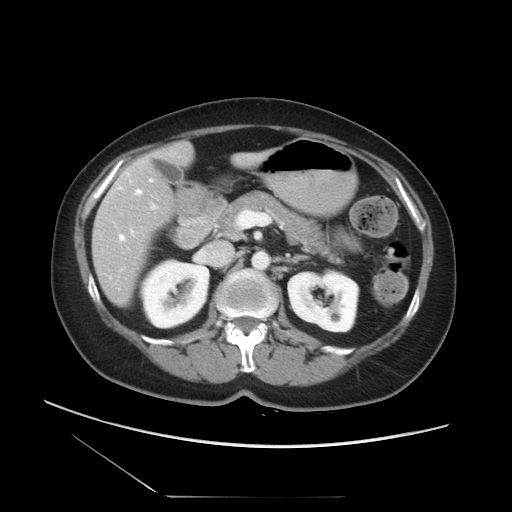 Computed tomography. Image size 512x512.
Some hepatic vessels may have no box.
- hepatic vessel: 237, 210, 255, 227; 125, 173, 131, 180; 131, 230, 134, 234; 150, 180, 152, 181; 135, 190, 141, 195; 117, 185, 121, 189; 172, 153, 174, 155; 150, 204, 156, 209; 119, 235, 124, 241